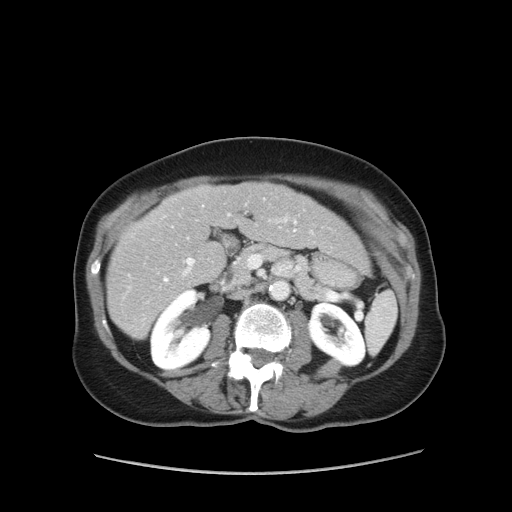

CT
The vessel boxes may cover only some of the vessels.
hepatic_vessel:
  - [x1=269, y1=219, x2=272, y2=221]
  - [x1=293, y1=219, x2=296, y2=223]
  - [x1=164, y1=278, x2=167, y2=280]
  - [x1=228, y1=214, x2=229, y2=215]
  - [x1=275, y1=216, x2=288, y2=222]
  - [x1=182, y1=257, x2=194, y2=275]
  - [x1=128, y1=286, x2=130, y2=288]